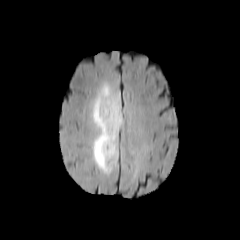
FLAIR MR.
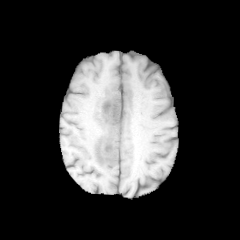
T1-weighted magnetic resonance.
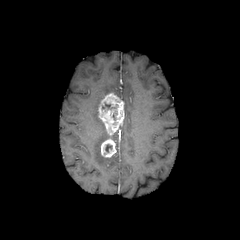
Post-contrast T1-weighted magnetic resonance.
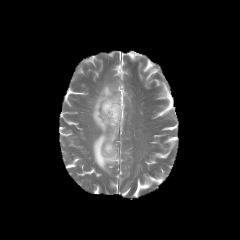
T2-weighted magnetic resonance.
Brain
enhancing tumor: {"x1": 98, "y1": 93, "x2": 124, "y2": 135}, {"x1": 100, "y1": 139, "x2": 117, "y2": 157} | edema: {"x1": 92, "y1": 82, "x2": 119, "y2": 174} | non-enhancing tumor core: {"x1": 101, "y1": 101, "x2": 116, "y2": 110}, {"x1": 104, "y1": 144, "x2": 112, "y2": 153}